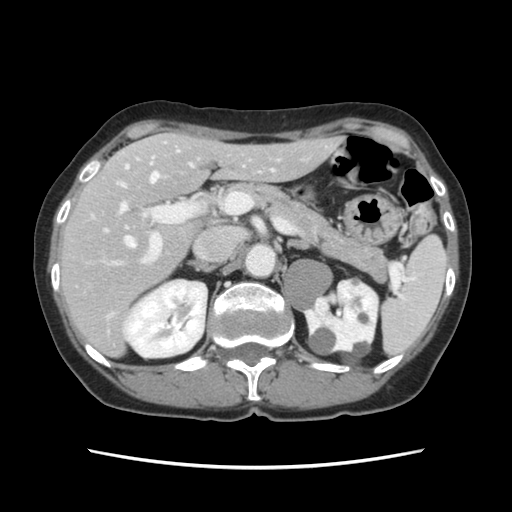 Liver; CT slice

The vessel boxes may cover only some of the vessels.
{"hepatic_vessel": ["119, 203, 127, 212", "125, 237, 134, 246", "150, 172, 158, 182", "140, 233, 160, 263", "189, 164, 193, 166", "125, 165, 128, 169", "150, 157, 153, 164"]}